FLAIR MRI.
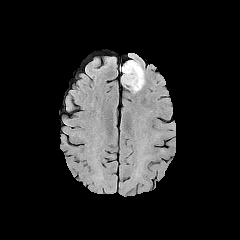
T1-weighted MRI.
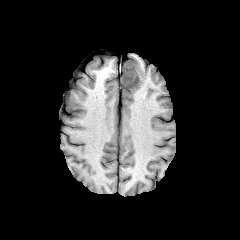
Post-contrast T1-weighted MRI.
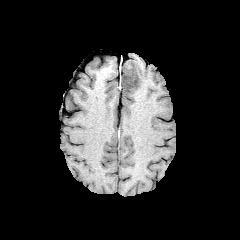
T2-weighted MR image.
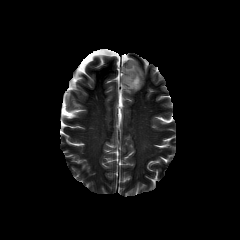
Head.
Edema = bbox=[129, 65, 145, 92].
Non-enhancing tumor core = bbox=[122, 60, 140, 89].